Field of view 408x408 mm, Abdomen, Computed tomography
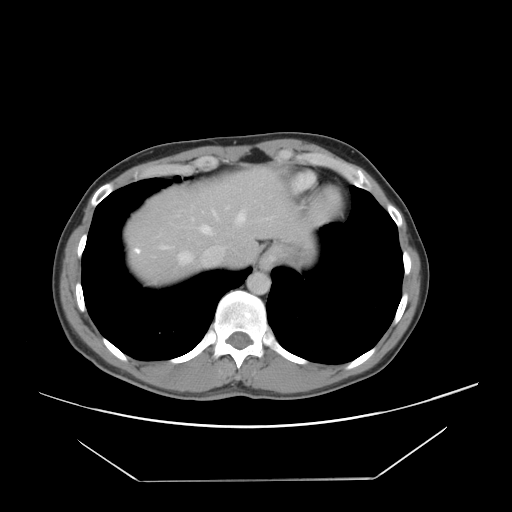

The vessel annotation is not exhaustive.
Hepatic vessel: bounding box {"x1": 178, "y1": 251, "x2": 192, "y2": 263}, {"x1": 212, "y1": 209, "x2": 217, "y2": 219}, {"x1": 226, "y1": 206, "x2": 228, "y2": 208}, {"x1": 199, "y1": 225, "x2": 212, "y2": 234}, {"x1": 192, "y1": 218, "x2": 193, "y2": 219}, {"x1": 236, "y1": 210, "x2": 245, "y2": 224}, {"x1": 220, "y1": 247, "x2": 223, "y2": 251}.